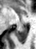 Magnetic resonance, 36x49 px, Medial temporal lobe
The posterior hippocampus is at rect(16, 27, 27, 42).